Brain | 240x240 px
FLAIR MR image.
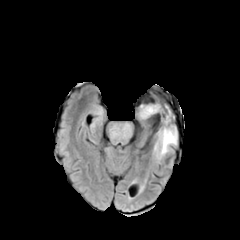
T1-weighted MR.
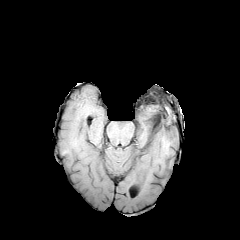
Post-contrast T1-weighted MRI.
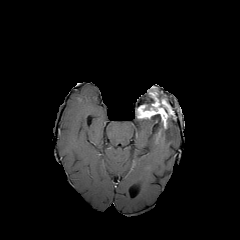
T2-weighted magnetic resonance.
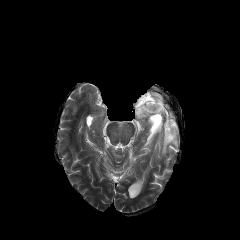
<segmentation>
  <edema>[152, 127, 177, 160]</edema>
  <enhancing_tumor>[136, 96, 174, 129]</enhancing_tumor>
  <non-enhancing_tumor_core>[158, 118, 175, 146], [150, 114, 161, 121]</non-enhancing_tumor_core>
</segmentation>